CT slice | Image size 512x512 | Field of view 386 mm wide, 1.50 mm slice spacing | Slice index 29 | Abdomen
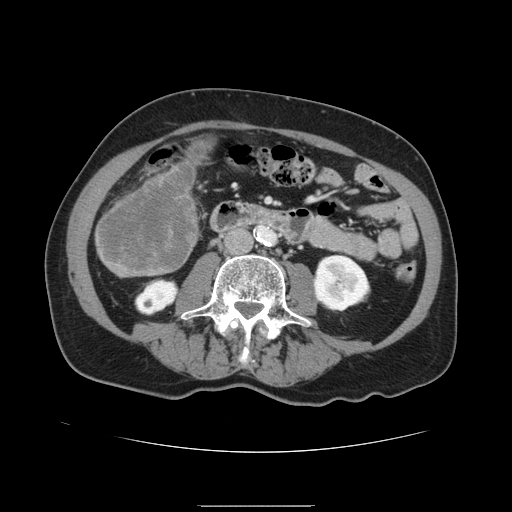 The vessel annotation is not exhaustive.
The liver tumor is bounded by region(98, 146, 204, 273).